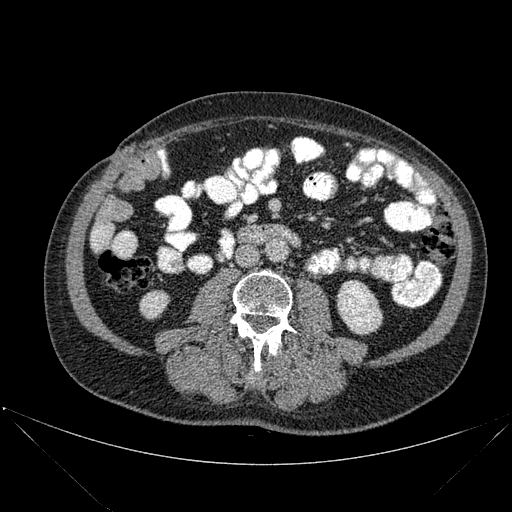 Abdomen; CT scan slice; Image size 512x512

kidney:
  - <bbox>140, 291, 167, 318</bbox>
  - <bbox>337, 281, 381, 333</bbox>
bone:
  - <bbox>230, 270, 295, 371</bbox>